FLAIR magnetic resonance.
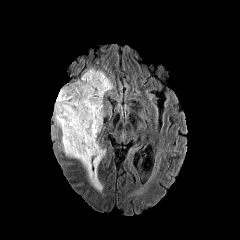
T1-weighted MRI.
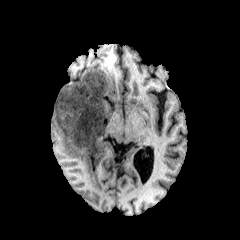
Post-contrast T1-weighted MRI.
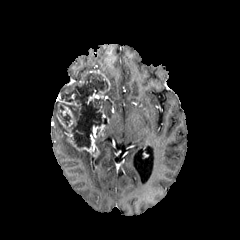
T2-weighted MR.
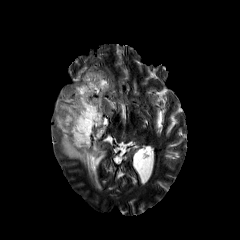
Brain; 240x240 px
2 edema regions are located at [105,108,112,117], [52,116,106,191]. The non-enhancing tumor core is located at [53,71,108,148]. 3 enhancing tumor regions are located at [57,105,75,128], [64,124,104,155], [87,91,105,102].